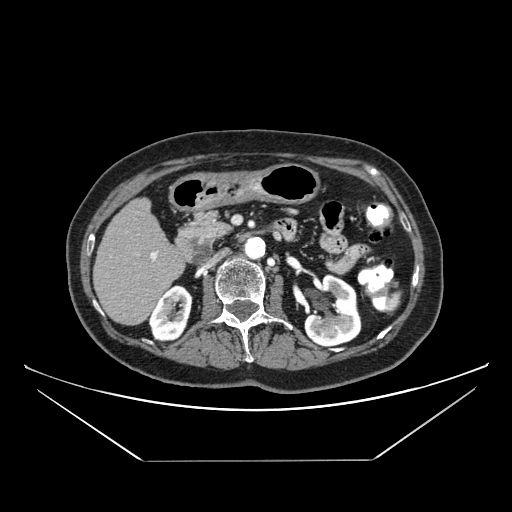

CT scan slice

The pancreas is located at rect(175, 209, 233, 266). The pancreatic tumor is bounded by rect(190, 236, 213, 265).